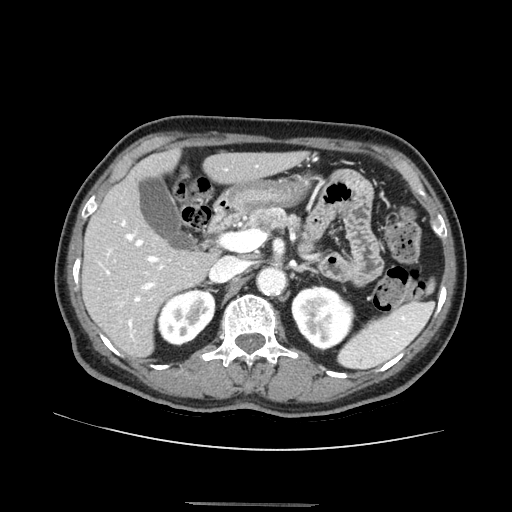 Abdomen, 512x512, CT scan slice

pancreas:
  - x1=244 y1=210 x2=302 y2=234
pancreatic_tumor:
  - x1=256 y1=215 x2=268 y2=229